FLAIR MR.
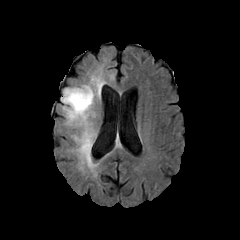
T1-weighted magnetic resonance.
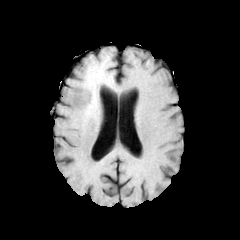
Post-contrast T1-weighted magnetic resonance.
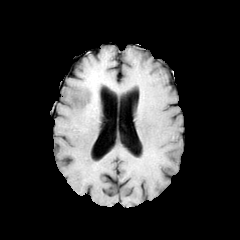
T2-weighted MR image.
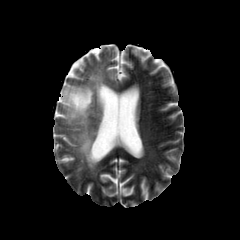
Non-enhancing tumor core: bbox(82, 75, 101, 119).
Edema: bbox(93, 68, 106, 86); bbox(97, 85, 101, 105); bbox(61, 84, 98, 176).